512x512; CT slice; Slice 53 of 536 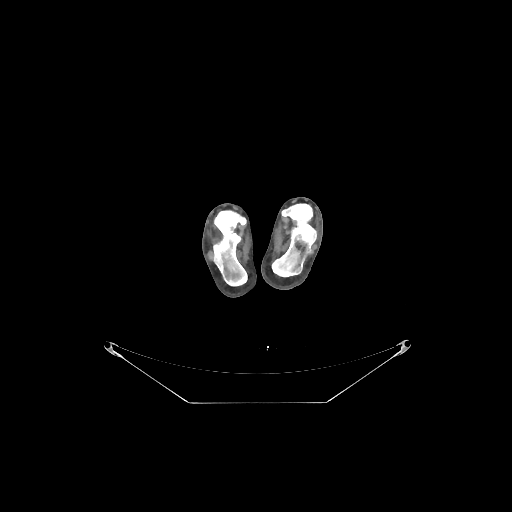

<segmentation>
  <bone>[213, 210, 247, 285], [272, 203, 316, 276]</bone>
</segmentation>